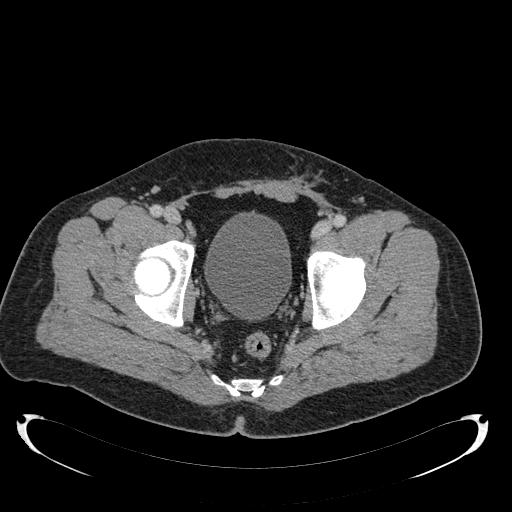
Computed tomography.

Urinary bladder — (x1=204, y1=212, x2=291, y2=320).